Brain.
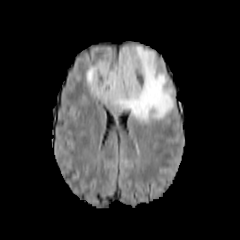
FLAIR MR.
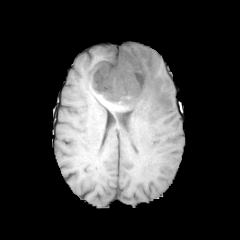
T1-weighted MR.
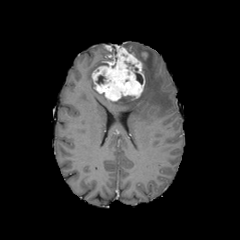
Same slice, post-contrast T1-weighted MRI.
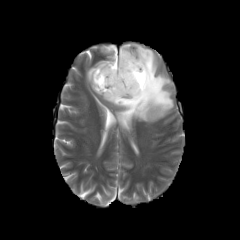
T2-weighted magnetic resonance.
Non-enhancing tumor core: (107, 45, 116, 55), (95, 75, 106, 84), (135, 72, 143, 84).
Enhancing tumor: (92, 44, 144, 100).
Edema: (108, 45, 173, 122), (87, 63, 97, 92).